240x240. Slice 79 of 155.
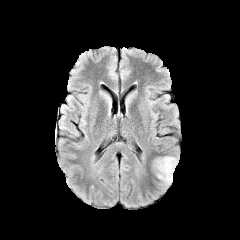
FLAIR magnetic resonance.
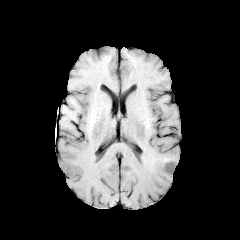
T1-weighted MR image.
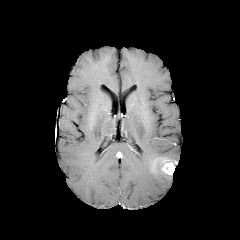
Post-contrast T1-weighted magnetic resonance.
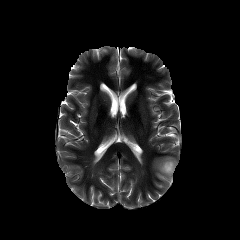
Same slice, T2-weighted MR image.
<segmentation>
  <enhancing_tumor>region(161, 161, 176, 175)</enhancing_tumor>
  <edema>region(154, 156, 177, 185)</edema>
</segmentation>